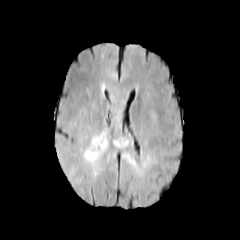
FLAIR magnetic resonance.
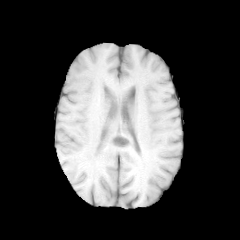
T1-weighted magnetic resonance.
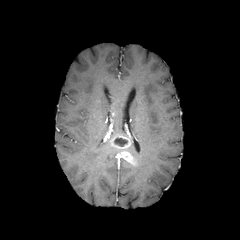
Post-contrast T1-weighted MR.
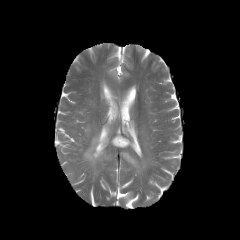
Same slice, T2-weighted magnetic resonance.
Brain, 240x240 px
{
  "edema": [
    "bbox=[107, 99, 116, 119]",
    "bbox=[84, 131, 107, 162]"
  ],
  "non-enhancing_tumor_core": [
    "bbox=[114, 138, 128, 146]"
  ],
  "enhancing_tumor": [
    "bbox=[111, 135, 131, 149]",
    "bbox=[121, 150, 135, 164]"
  ]
}